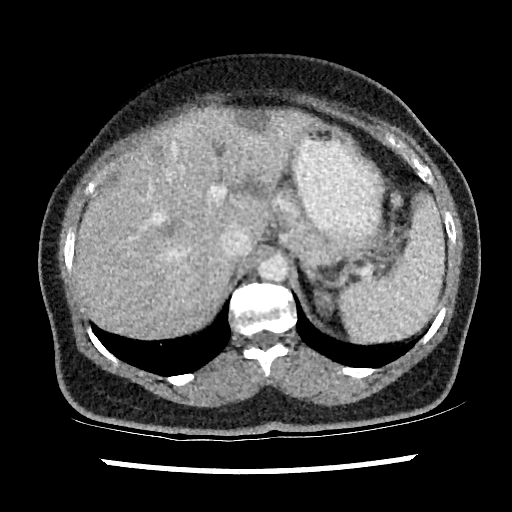
Computed tomography
The liver is located at box(71, 109, 322, 338). 5 liver lesion regions appear at box(158, 218, 177, 235); box(107, 173, 118, 186); box(241, 172, 269, 198); box(238, 111, 268, 131); box(154, 147, 161, 157).